Slice index 63; Brain
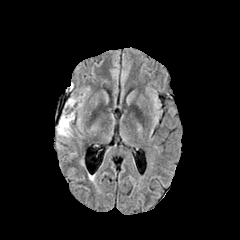
FLAIR MR image.
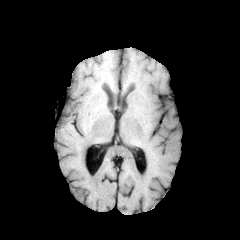
T1-weighted MR image of the same slice.
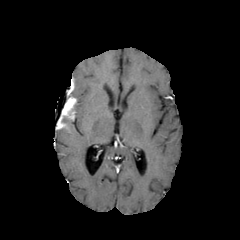
Post-contrast T1-weighted MR of the same slice.
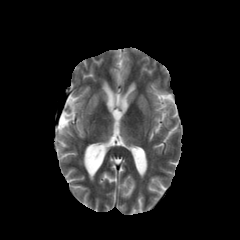
Same slice, T2-weighted MR.
Edema — <bbox>56, 102, 81, 144</bbox>.
Enhancing tumor — <bbox>57, 96, 75, 130</bbox>.